Image size 240x240
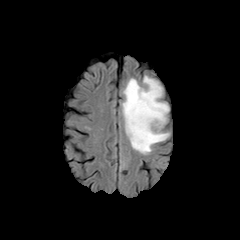
FLAIR MRI.
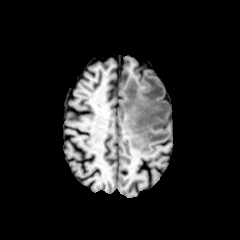
T1-weighted MR image.
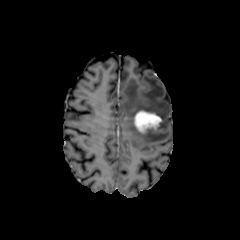
Same slice, post-contrast T1-weighted MR.
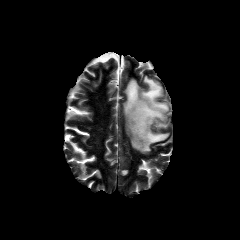
Same slice, T2-weighted MR.
enhancing_tumor:
  - [134,110,161,133]
edema:
  - [122,75,169,154]